CT slice 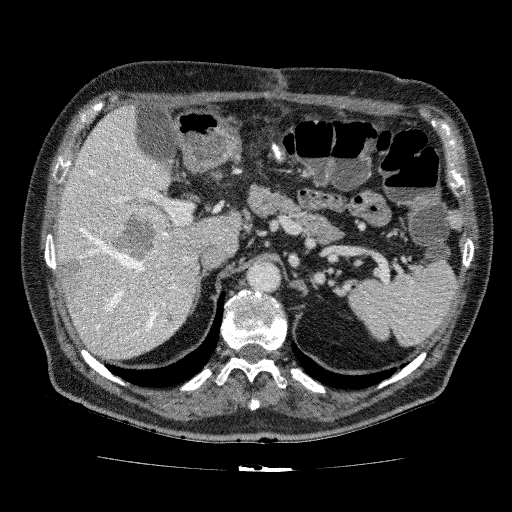
{
  "hepatic_lesion": [
    "(163,310,176,324)",
    "(57,256,95,316)",
    "(101,211,160,260)",
    "(125,321,137,330)"
  ],
  "liver": [
    "(55,104,242,359)"
  ]
}